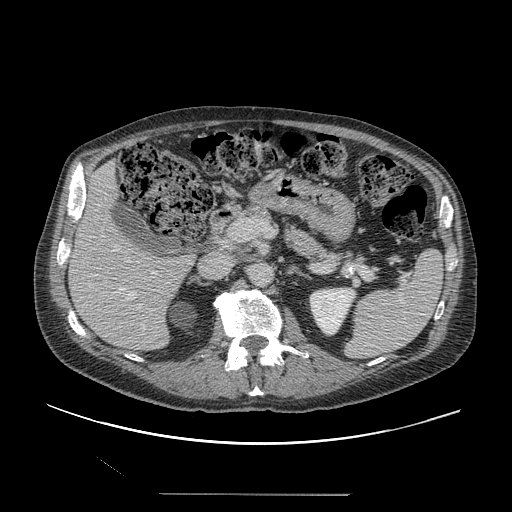
Abdomen, CT scan slice
Findings:
- pancreas: (x1=244, y1=206, x2=349, y2=264)